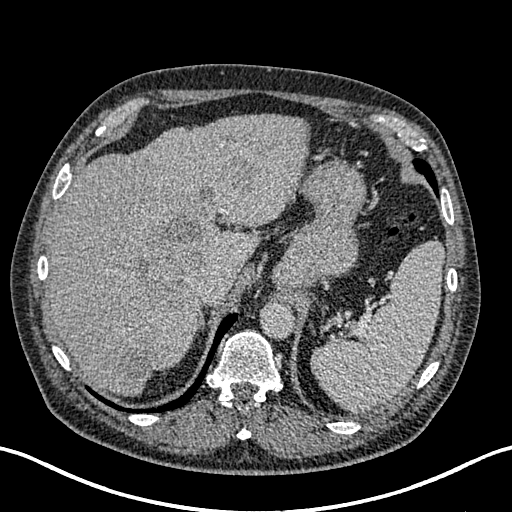

Computed tomography
The liver is located at l=49, t=114, r=309, b=393. 4 focal liver lesion regions appear at l=131, t=213, r=207, b=311; l=194, t=183, r=214, b=203; l=119, t=337, r=163, b=380; l=224, t=153, r=260, b=189.